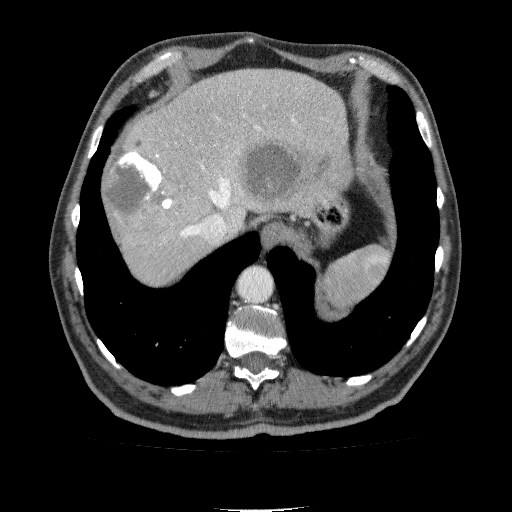
Computed tomography, 512x512, Liver
2 hepatic lesion regions appear at [235, 137, 332, 205], [103, 148, 177, 223]. The liver is at [109, 70, 353, 285].